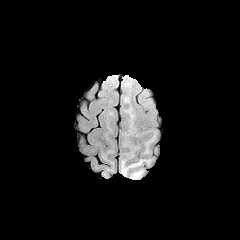
FLAIR magnetic resonance.
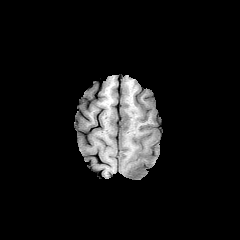
T1-weighted MR image of the same slice.
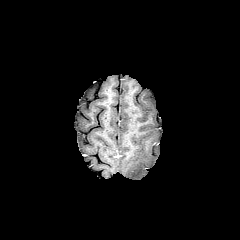
Same slice, post-contrast T1-weighted MR.
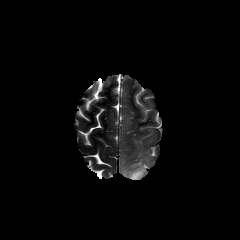
T2-weighted magnetic resonance.
Head
edema:
  - 130, 168, 143, 179